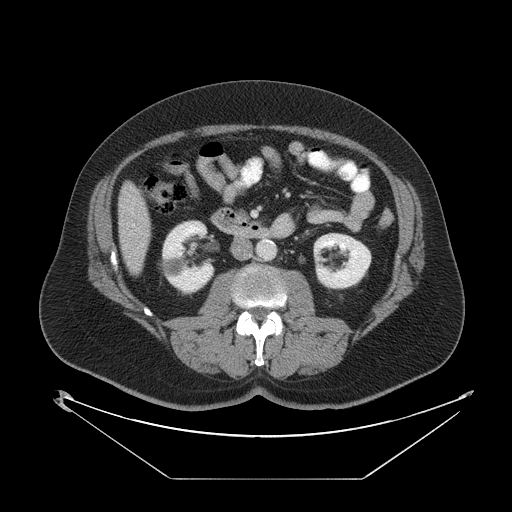
Abdomen. CT scan slice. 512x512.

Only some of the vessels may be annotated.
Hepatic vessel: (x1=132, y1=224, x2=134, y2=225).